Head
FLAIR MRI.
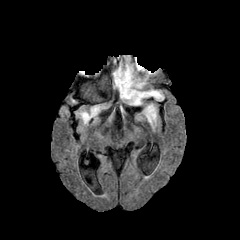
T1-weighted magnetic resonance.
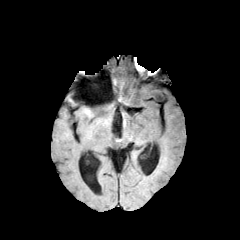
Post-contrast T1-weighted MRI.
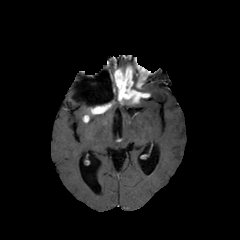
T2-weighted magnetic resonance.
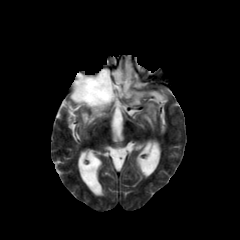
Non-enhancing tumor core: 132:67:148:89, 96:103:111:109.
Enhancing tumor: 94:106:102:113, 113:64:149:103.
Edema: 144:103:156:126, 146:88:164:101, 82:112:98:121.